Field of view 382x382 mm, Slice 582 of 722, Abdomen, CT slice 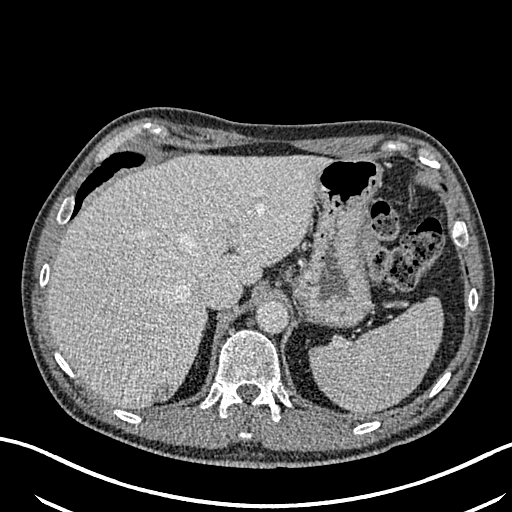 liver lesion: [151, 382, 173, 401] | liver: [49, 155, 330, 408]